CT slice, Slice 152 of 241 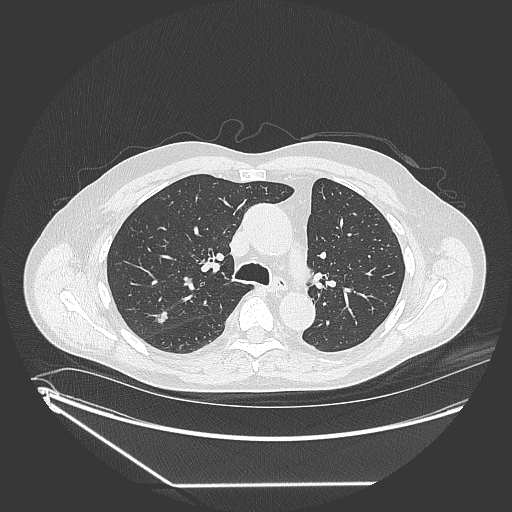

Segmented structures:
* lung tumor: (left=155, top=311, right=167, bottom=324)